Image width 500 mm. Slice 40 of 114. CT. 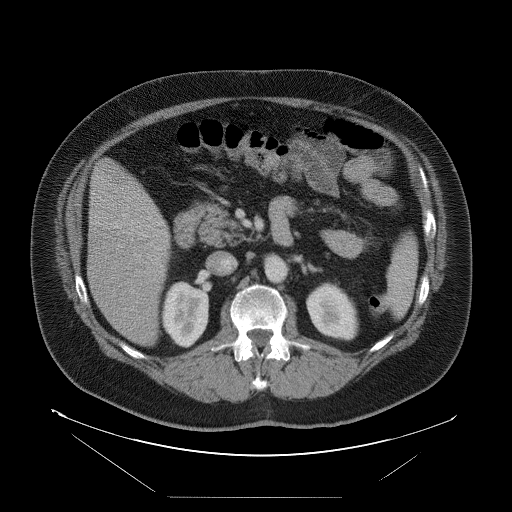

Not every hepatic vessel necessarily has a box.
<segmentation>
  <hepatic_vessel>(154, 234, 158, 236), (114, 221, 121, 228), (155, 265, 163, 271), (147, 221, 167, 236), (134, 253, 140, 256), (131, 291, 134, 293), (147, 255, 150, 257)</hepatic_vessel>
</segmentation>